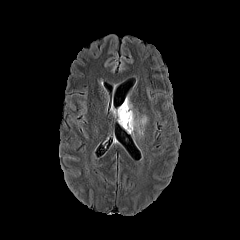
FLAIR MR image.
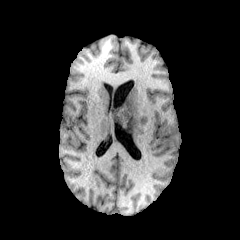
Same slice, T1-weighted MR image.
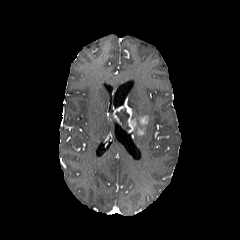
Post-contrast T1-weighted MRI.
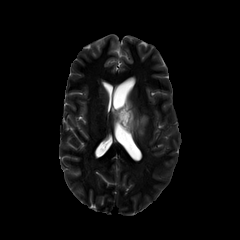
T2-weighted MRI.
Brain
Enhancing tumor — bbox=[112, 97, 131, 125]; bbox=[122, 115, 148, 135].
Non-enhancing tumor core — bbox=[130, 108, 138, 120]; bbox=[115, 108, 130, 130].